CT scan slice. Liver. 512x512.
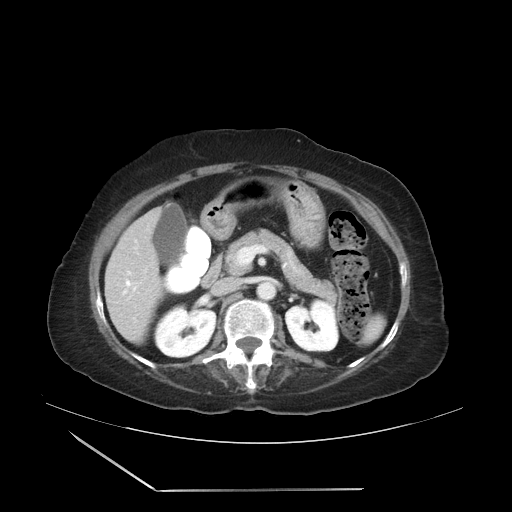

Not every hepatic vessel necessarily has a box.
The liver tumor appears at (left=133, top=290, right=143, bottom=297). 7 hepatic vessel regions are bounded by (left=127, top=271, right=131, bottom=274), (left=166, top=283, right=172, bottom=290), (left=134, top=240, right=138, bottom=249), (left=133, top=315, right=137, bottom=322), (left=143, top=266, right=147, bottom=272), (left=122, top=279, right=139, bottom=302), (left=145, top=290, right=148, bottom=293).